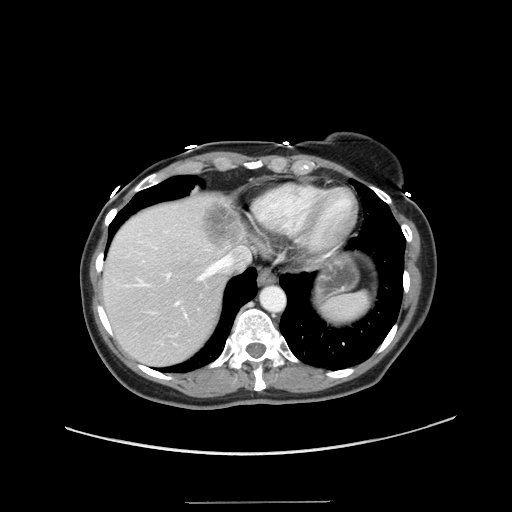

Abdomen. 512x512 px. Computed tomography. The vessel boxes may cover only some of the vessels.
Hepatic vessel at box(138, 279, 145, 285); box(199, 251, 241, 279); box(185, 314, 186, 316); box(168, 273, 170, 276); box(233, 246, 249, 259); box(175, 302, 179, 305).
Liver tumor at box(199, 199, 245, 252).